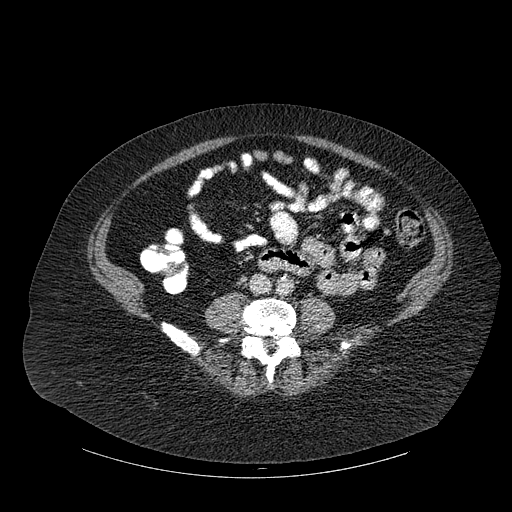
Computed tomography. 3 bone regions are located at (341,342,350,349), (242,299,300,382), (162,323,199,354).